FLAIR MR.
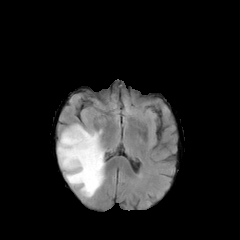
T1-weighted MR image.
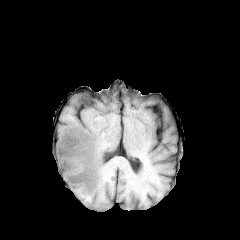
Post-contrast T1-weighted MRI.
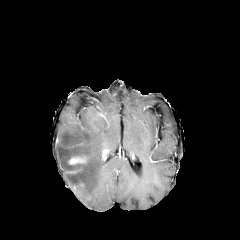
T2-weighted MR image.
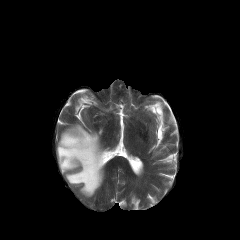
240x240 px
Edema at 57:124:104:197.
Enhancing tumor at 68:155:87:165.